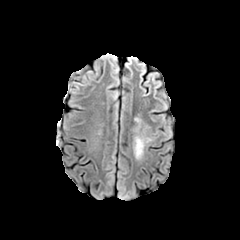
FLAIR MRI.
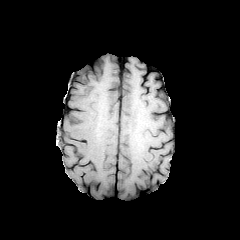
Same slice, T1-weighted magnetic resonance.
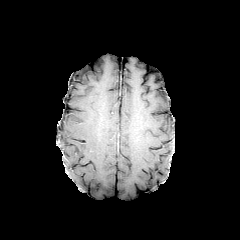
Post-contrast T1-weighted MR image of the same slice.
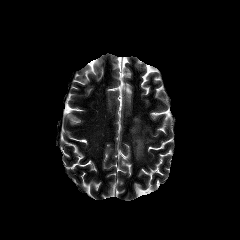
T2-weighted MR.
<segmentation>
  <edema><bbox>133, 137, 144, 158</bbox></edema>
</segmentation>